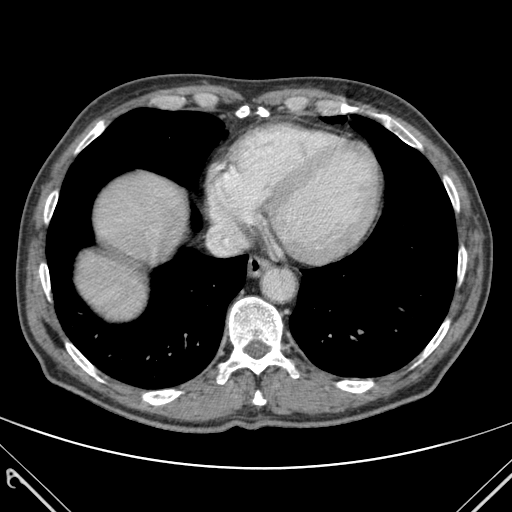 Image size 512x512, CT scan slice
2 liver regions appear at 94 172 186 264, 77 251 145 320. 14 bone regions appear at 66 343 102 381, 253 391 265 404, 217 297 298 383, 337 381 372 392, 236 106 251 117, 44 190 57 221, 423 321 448 357, 76 121 104 151, 444 177 458 209, 143 390 180 404, 458 248 466 280, 39 262 49 299, 253 107 268 116, 372 114 421 147. 4 lung regions appear at 289 115 457 377, 323 116 346 123, 46 108 247 388, 191 209 201 230.